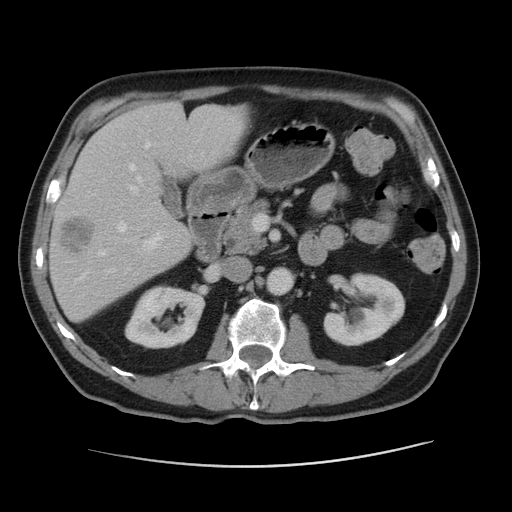
Liver | CT slice | Image size 512x512
liver: box=[48, 104, 245, 318] | focal liver lesion: box=[61, 215, 93, 252] | kidney: box=[127, 285, 203, 347]; box=[323, 273, 404, 345]